Slice index 81, Image size 512x512, CT 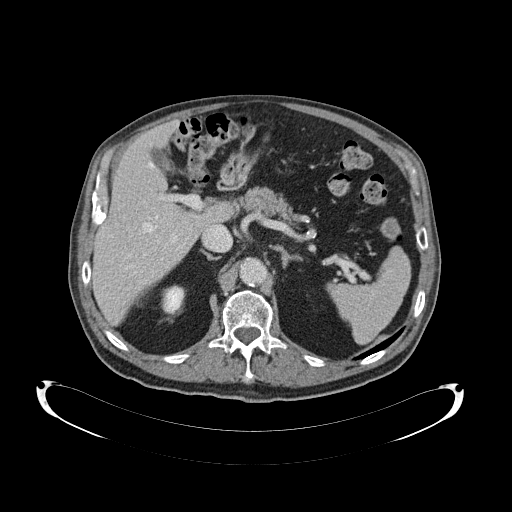 The pancreas is bounded by (241,185,299,227).